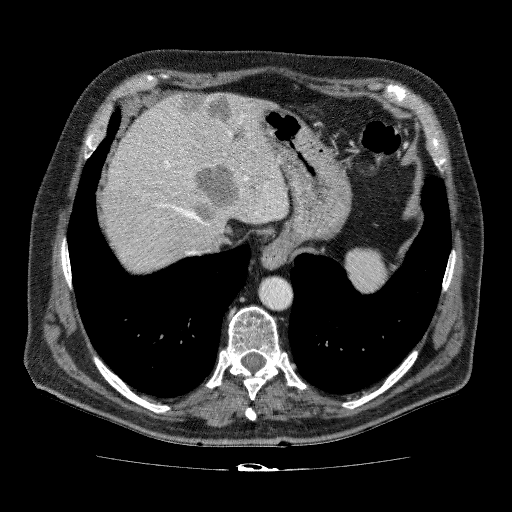 Liver. 512x512 px. Computed tomography.

Annotated regions:
* liver lesion: 114, 185, 123, 193; 169, 228, 182, 238; 173, 93, 234, 122; 188, 162, 239, 221; 246, 181, 266, 197; 134, 228, 145, 239; 231, 127, 246, 145
* liver: 101, 93, 288, 273